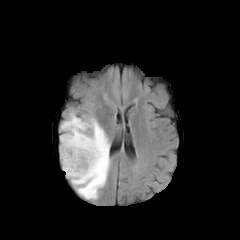
FLAIR magnetic resonance.
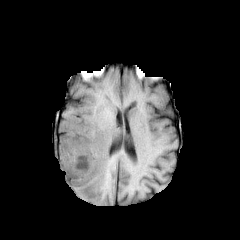
T1-weighted MRI of the same slice.
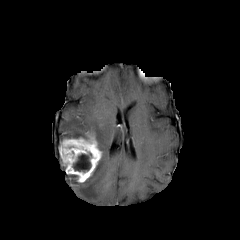
Same slice, post-contrast T1-weighted MR.
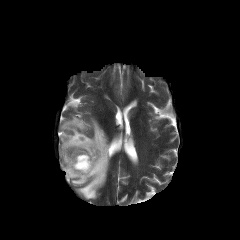
T2-weighted magnetic resonance.
Brain
{"non-enhancing_tumor_core": ["region(74, 154, 90, 170)"], "enhancing_tumor": ["region(59, 134, 103, 185)"], "edema": ["region(61, 113, 110, 199)"]}